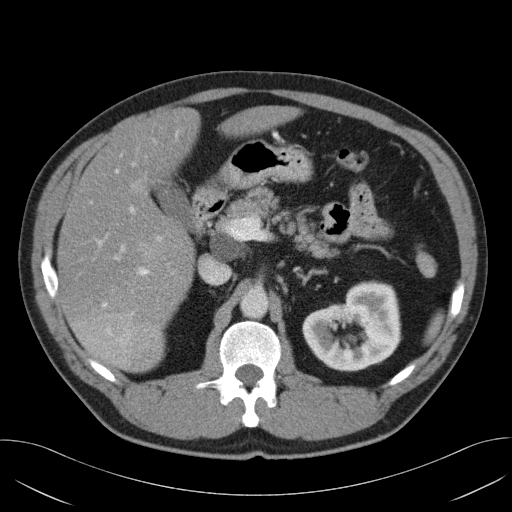 Computed tomography
Segmented structures:
- pancreatic tumor: <box>211,230,250,261</box>
- pancreas: <box>211,186,338,257</box>